FLAIR MRI.
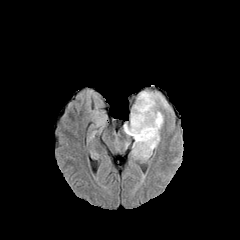
T1-weighted MR.
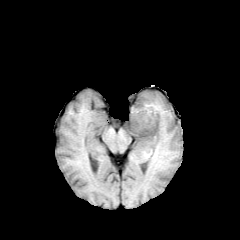
Post-contrast T1-weighted MR image.
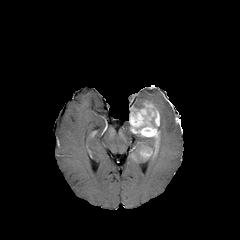
T2-weighted MR.
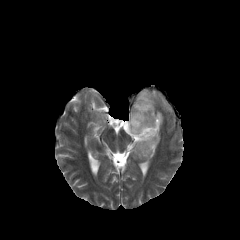
Head
edema: (123,90,173,162) | non-enhancing tumor core: (140,141,153,155), (133,100,152,109) | enhancing tumor: (140,147,152,158), (129,103,159,136)